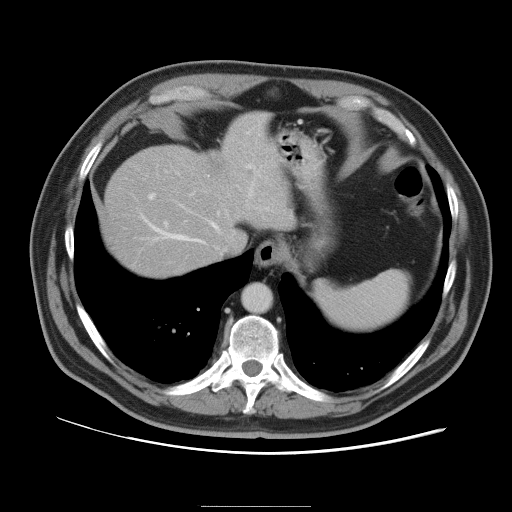 CT scan slice. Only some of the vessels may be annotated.
Liver tumor: bounding box 209:159:221:174.
Most prominent 15 of 18 hepatic vessel regions: bounding box 265:148:270:151, 196:239:205:244, 148:193:154:198, 236:185:241:189, 180:204:192:212, 140:214:187:240, 247:164:262:176, 206:218:220:233, 246:202:248:206, 248:184:253:197, 141:238:145:239, 264:177:267:182, 190:193:193:195, 215:246:218:249, 176:172:179:174.